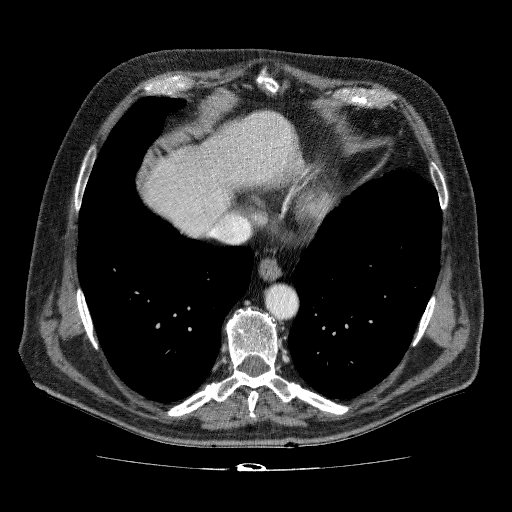

CT image
{"liver": ["142, 112, 300, 235"]}